FLAIR MR image.
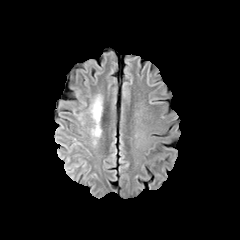
T1-weighted MR.
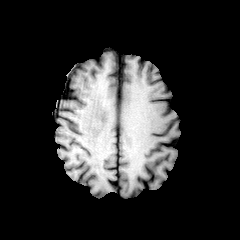
Post-contrast T1-weighted magnetic resonance.
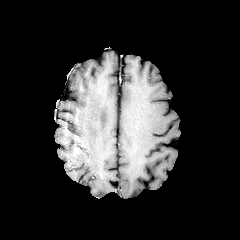
T2-weighted magnetic resonance.
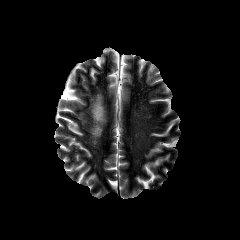
edema: left=89, top=94, right=103, bottom=143